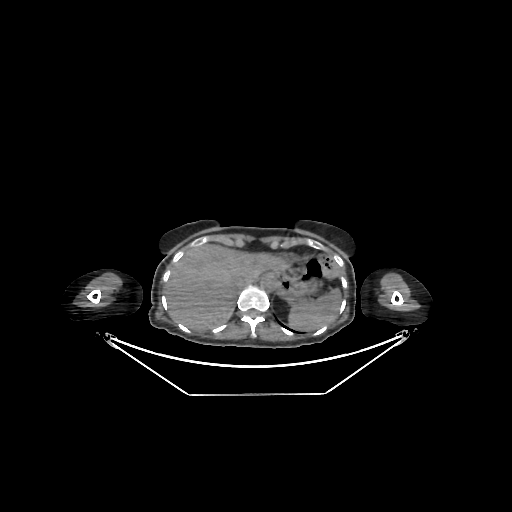 CT, Abdomen

Segmented structures:
* liver: bbox=[164, 244, 282, 330]